FLAIR MR image.
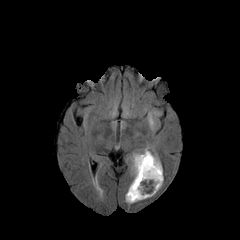
T1-weighted MR image.
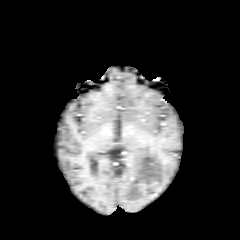
Post-contrast T1-weighted MR.
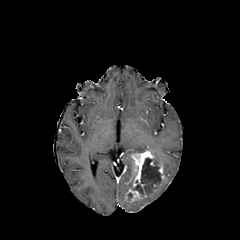
T2-weighted MRI.
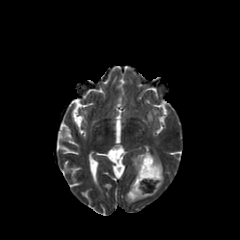
Findings:
• non-enhancing tumor core: (x1=129, y1=158, x2=161, y2=195)
• enhancing tumor: (x1=158, y1=163, x2=165, y2=179), (x1=124, y1=186, x2=146, y2=201), (x1=132, y1=150, x2=154, y2=187)
• edema: (x1=151, y1=151, x2=161, y2=165), (x1=131, y1=158, x2=137, y2=177)